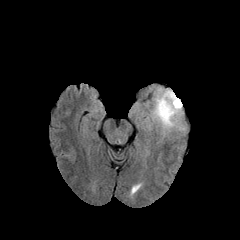
FLAIR MRI.
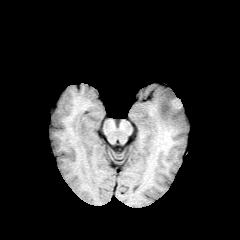
T1-weighted MRI.
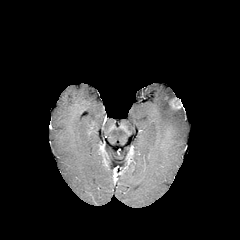
Post-contrast T1-weighted magnetic resonance.
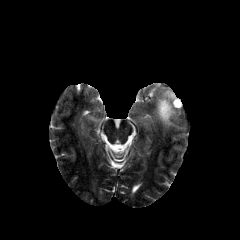
T2-weighted MR of the same slice.
240x240 px. Head.
Enhancing tumor: region(169, 97, 182, 110).
Edema: region(131, 85, 187, 135).